CT slice

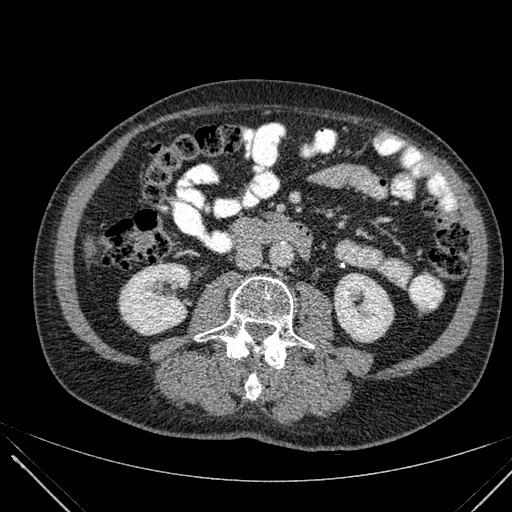
Annotated regions:
• liver: 84,241,95,251
• kidney: 335,273,393,341; 120,263,189,334